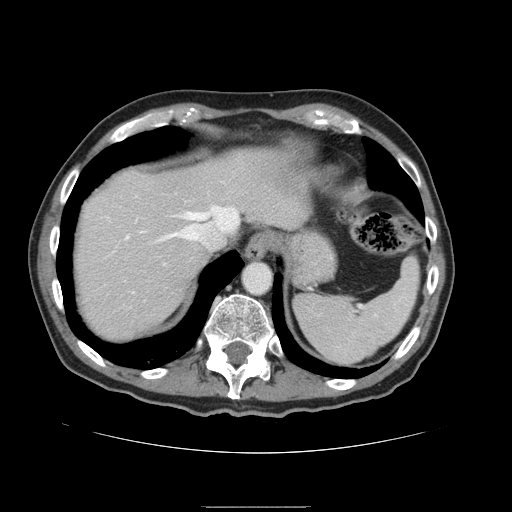
CT | 512x512 px
spleen: [293,258,419,365]